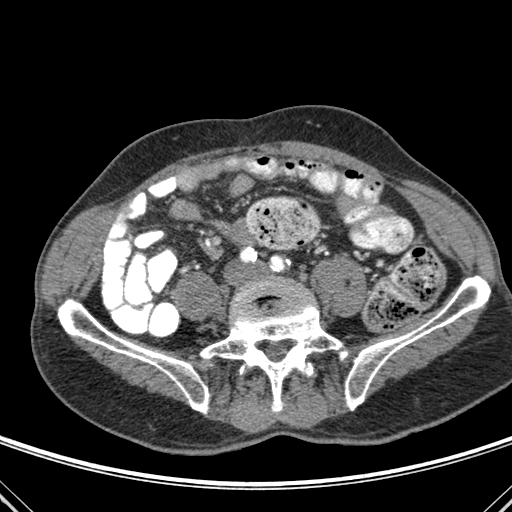 CT scan slice
Annotated regions:
• bone: (left=200, top=280, right=348, bottom=411), (left=58, top=299, right=209, bottom=413), (left=345, top=276, right=490, bottom=410)